FLAIR MR image.
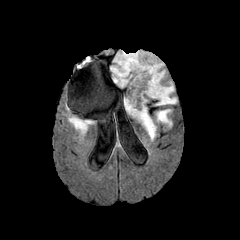
T1-weighted MR.
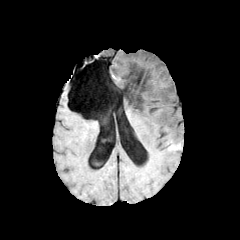
Post-contrast T1-weighted MR image.
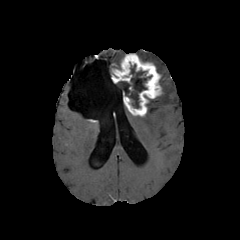
T2-weighted MR image.
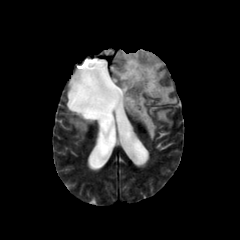
Brain
{
  "enhancing_tumor": [
    "left=112, top=54, right=161, bottom=115"
  ],
  "non-enhancing_tumor_core": [
    "left=119, top=65, right=151, bottom=107"
  ],
  "edema": [
    "left=155, top=109, right=172, bottom=126",
    "left=110, top=51, right=125, bottom=71",
    "left=133, top=113, right=156, bottom=140",
    "left=133, top=84, right=140, bottom=97",
    "left=69, top=117, right=93, bottom=133",
    "left=135, top=50, right=176, bottom=105"
  ]
}